FLAIR MRI.
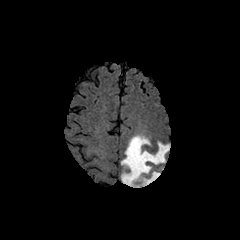
T1-weighted MR.
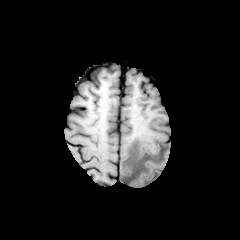
Post-contrast T1-weighted MR.
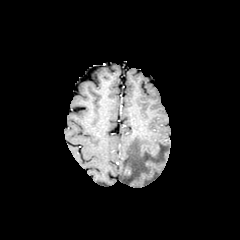
T2-weighted MR image.
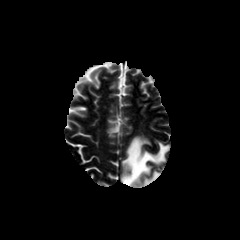
The edema is at l=120, t=135, r=169, b=187.